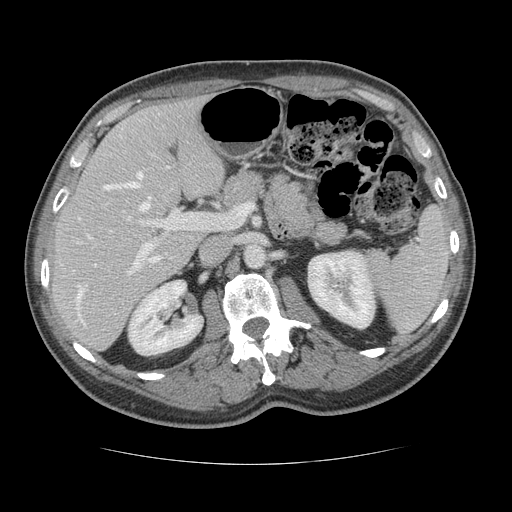 512x512 px; Computed tomography; Liver
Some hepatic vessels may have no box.
hepatic_vessel:
  - [x1=78, y1=217, x2=79, y2=219]
  - [x1=140, y1=197, x2=150, y2=210]
  - [x1=128, y1=217, x2=130, y2=219]
  - [x1=76, y1=241, x2=79, y2=243]
  - [x1=140, y1=210, x2=193, y2=229]
  - [x1=148, y1=256, x2=159, y2=261]
  - [x1=76, y1=285, x2=86, y2=326]
  - [x1=128, y1=241, x2=154, y2=273]
  - [x1=87, y1=234, x2=91, y2=238]
  - [x1=137, y1=172, x2=141, y2=178]
  - [x1=72, y1=270, x2=73, y2=272]
  - [x1=102, y1=184, x2=121, y2=189]
  - [x1=166, y1=166, x2=169, y2=168]
  - [x1=125, y1=182, x2=138, y2=186]